MR, 34x51 px
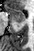
The anterior hippocampus is at (x1=8, y1=8, x2=26, y2=22).